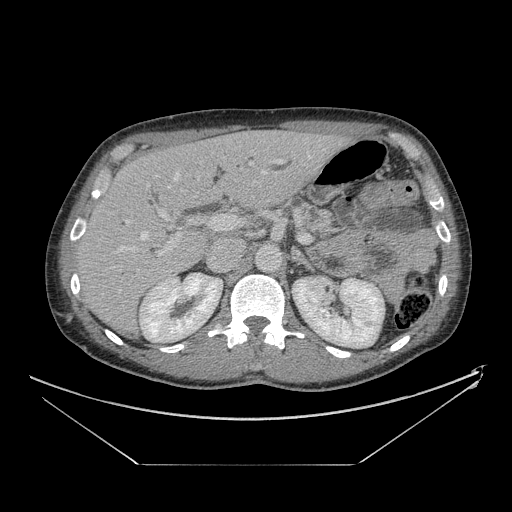 CT slice; 512x512 px
The pancreas is located at bbox=[284, 197, 334, 240].